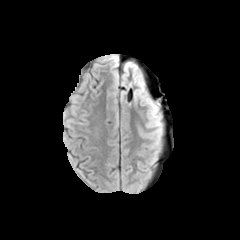
FLAIR MRI.
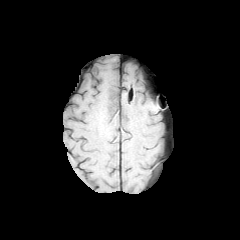
T1-weighted MRI of the same slice.
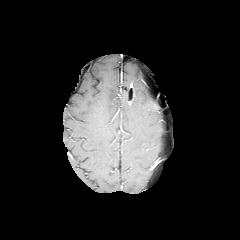
Same slice, post-contrast T1-weighted magnetic resonance.
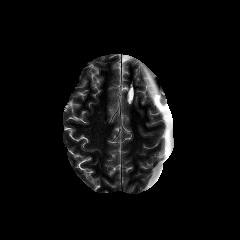
T2-weighted MR.
Image size 240x240, Brain
Segmented structures:
* edema: 140,77,161,127; 156,125,163,142